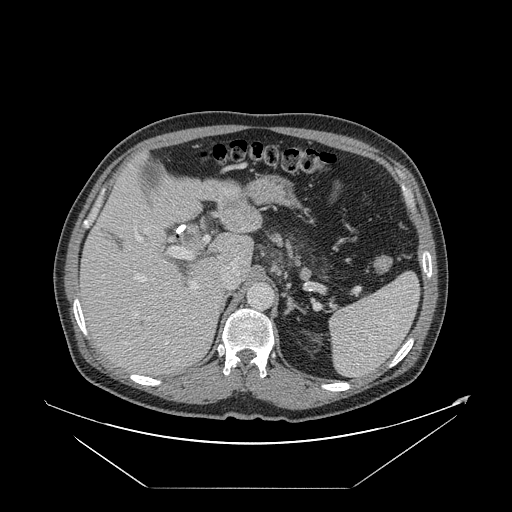
Abdomen. 512x512. Computed tomography. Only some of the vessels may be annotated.
14 hepatic vessel regions are bounded by x1=144, y1=229, x2=147, y2=232; x1=214, y1=291, x2=217, y2=291; x1=203, y1=236, x2=208, y2=242; x1=169, y1=247, x2=192, y2=258; x1=135, y1=274, x2=145, y2=281; x1=190, y1=281, x2=197, y2=288; x1=169, y1=225, x2=185, y2=241; x1=211, y1=196, x2=213, y2=197; x1=218, y1=257, x2=222, y2=262; x1=221, y1=253, x2=245, y2=289; x1=133, y1=312, x2=137, y2=315; x1=135, y1=230, x2=140, y2=240; x1=199, y1=195, x2=209, y2=199; x1=214, y1=213, x2=217, y2=216.